Image size 240x240, Head
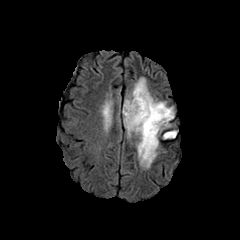
FLAIR MRI.
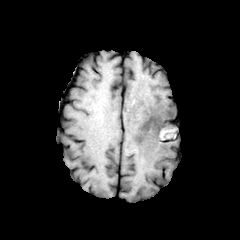
T1-weighted MR.
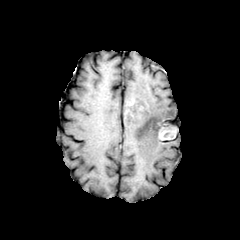
Post-contrast T1-weighted magnetic resonance.
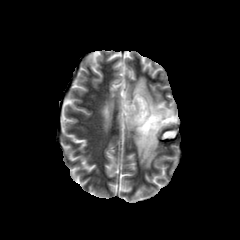
T2-weighted MR image of the same slice.
Edema: bounding box (120,77,177,168), (102,104,111,125).
Non-enhancing tumor core: bounding box (138,100,172,139), (123,96,137,116), (164,130,176,138).